Slice 90/155
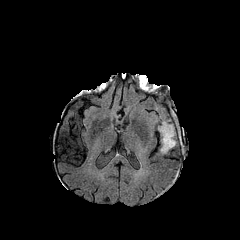
FLAIR MR image.
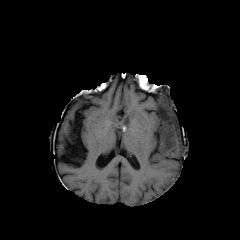
T1-weighted MR.
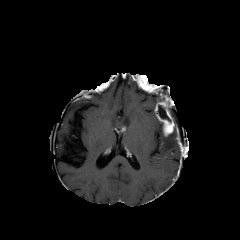
Post-contrast T1-weighted magnetic resonance.
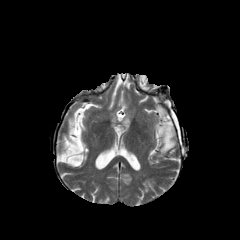
T2-weighted MRI.
{
  "enhancing_tumor": [
    {"x1": 157, "y1": 108, "x2": 177, "y2": 136}
  ],
  "non-enhancing_tumor_core": [
    {"x1": 156, "y1": 90, "x2": 175, "y2": 123},
    {"x1": 138, "y1": 80, "x2": 148, "y2": 89}
  ],
  "edema": [
    {"x1": 158, "y1": 135, "x2": 177, "y2": 155}
  ]
}